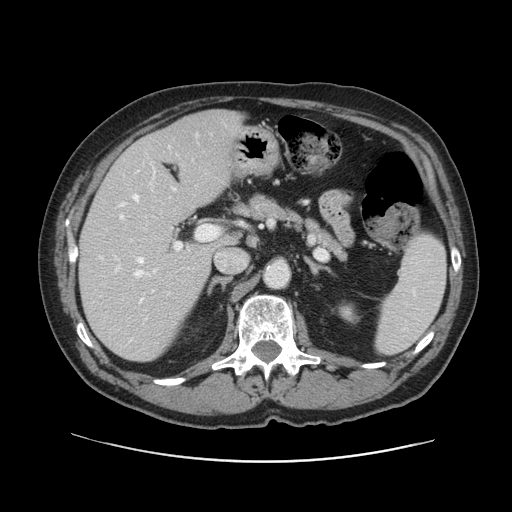

CT scan slice
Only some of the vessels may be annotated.
- hepatic vessel: [120,215,123,218], [119,203,124,206], [139,299,142,302], [134,194,138,200], [115,266,118,271], [135,270,141,276], [154,269,156,271], [138,257,143,262]